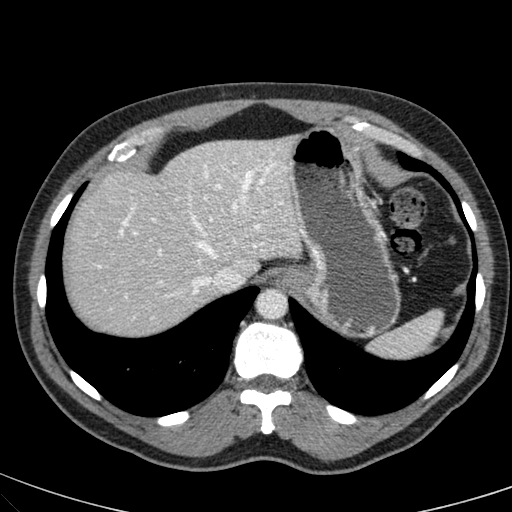
CT image. The liver lies within <box>67,135,301,335</box>.